Brain.
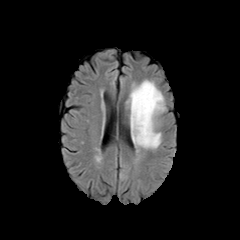
FLAIR magnetic resonance.
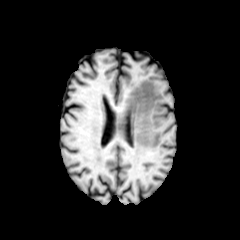
T1-weighted MR.
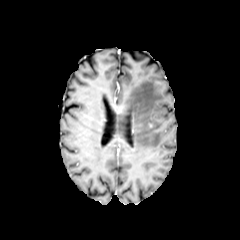
Post-contrast T1-weighted magnetic resonance.
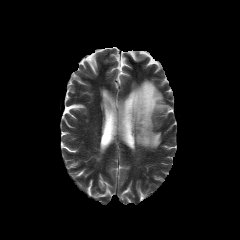
T2-weighted magnetic resonance.
edema:
  - 127:80:165:148